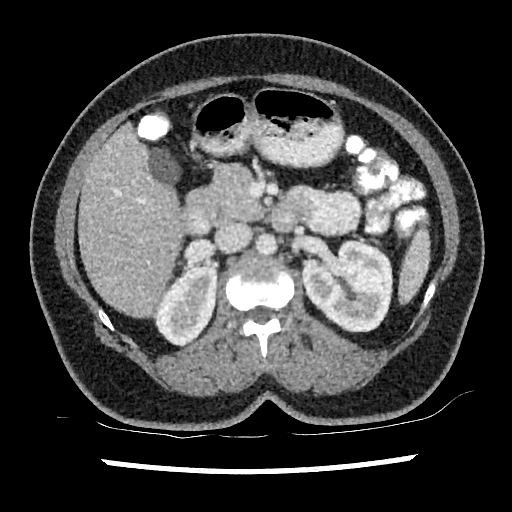 CT image

Kidney = (x1=303, y1=242, x2=391, y2=330), (x1=156, y1=264, x2=216, y2=344).
Liver = (x1=79, y1=124, x2=180, y2=315).
Hepatic lesion = (x1=150, y1=150, x2=178, y2=182).